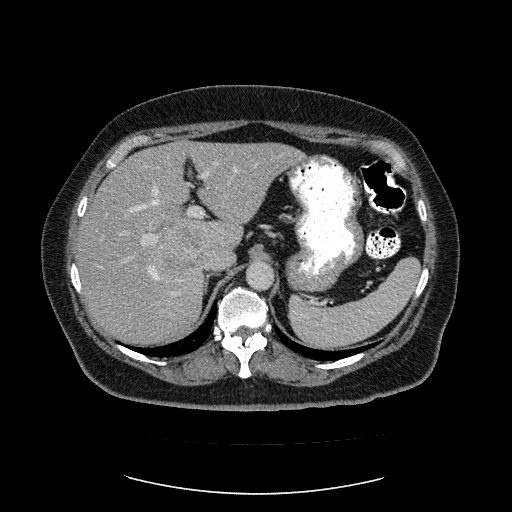 CT scan slice
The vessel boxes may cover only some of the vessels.
Top 15 of 18 hepatic vessel regions: [172,291,176,295], [187,183,190,185], [149,267,158,278], [233,167,237,171], [188,206,204,216], [121,232,128,234], [151,201,156,205], [123,257,130,262], [130,205,145,211], [209,222,215,224], [142,234,157,245], [214,162,218,164], [152,187,157,194], [201,170,209,177], [101,235,104,239].
Liver tumor: [166,259,195,274], [182,229,201,248].